Field of view 497x497 mm; CT; Liver

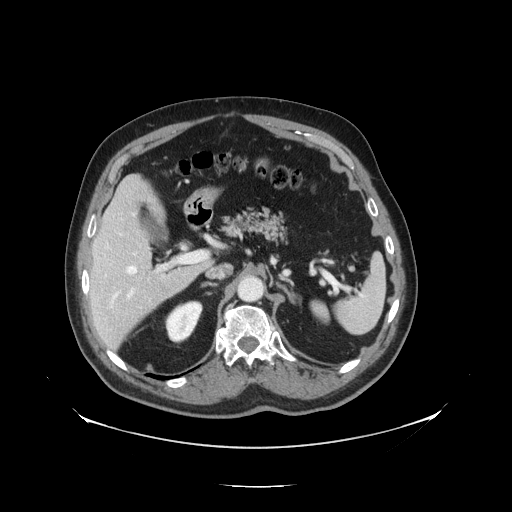
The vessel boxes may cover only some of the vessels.
6 hepatic vessel regions appear at {"x1": 127, "y1": 266, "x2": 137, "y2": 274}, {"x1": 131, "y1": 213, "x2": 135, "y2": 215}, {"x1": 127, "y1": 290, "x2": 133, "y2": 299}, {"x1": 157, "y1": 264, "x2": 173, "y2": 272}, {"x1": 111, "y1": 293, "x2": 118, "y2": 307}, {"x1": 134, "y1": 253, "x2": 136, "y2": 254}.